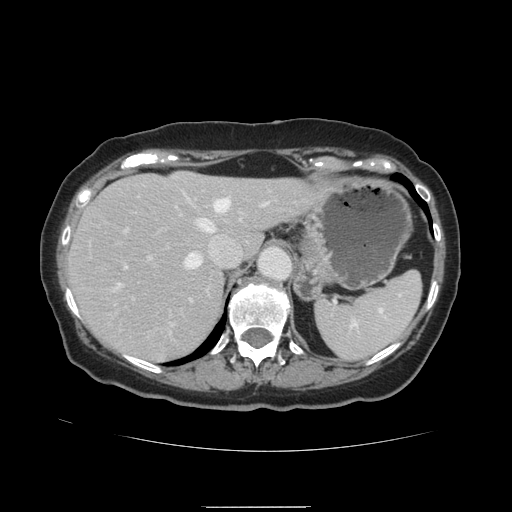 Image size 512x512. CT scan slice.

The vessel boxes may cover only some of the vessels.
<segmentation>
  <hepatic_vessel>147, 257, 150, 259; 113, 283, 119, 290; 183, 253, 200, 268; 213, 198, 229, 211; 124, 230, 125, 232; 195, 219, 212, 231; 263, 202, 267, 205</hepatic_vessel>
</segmentation>